240x240 px | Brain
FLAIR MR image.
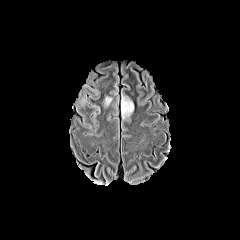
T1-weighted MR image.
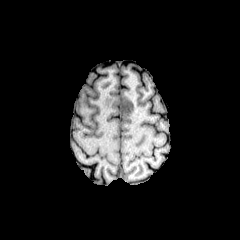
Post-contrast T1-weighted MRI.
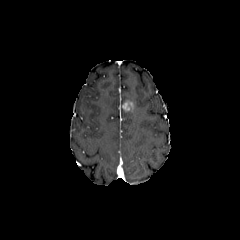
T2-weighted MR.
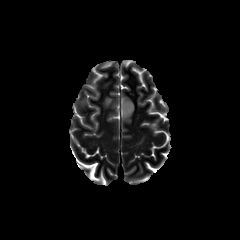
Findings:
• enhancing tumor: box=[122, 100, 134, 111]
• edema: box=[104, 97, 112, 106]; box=[121, 93, 134, 118]